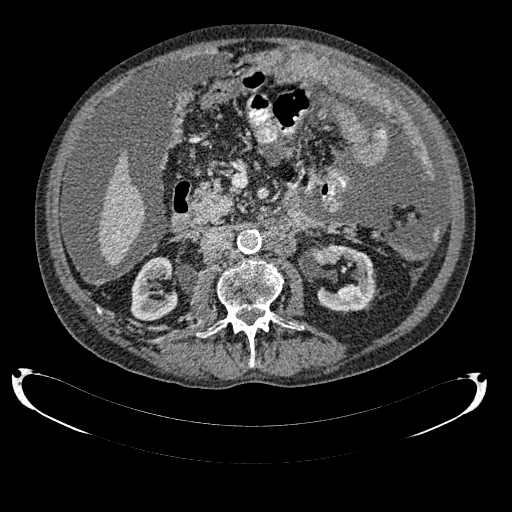

CT slice.

• kidney: rect(131, 257, 176, 320); rect(314, 245, 374, 310)
• liver: rect(99, 152, 144, 265)